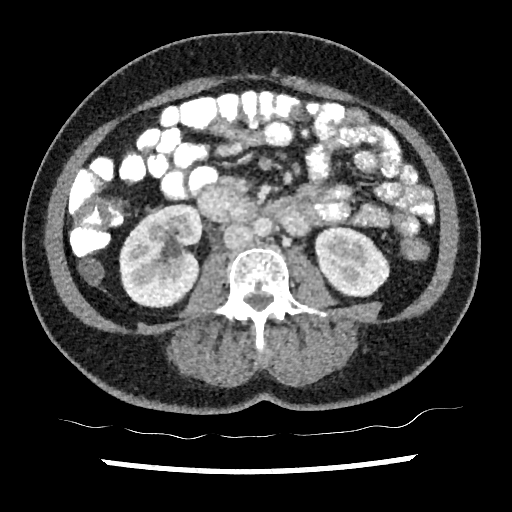 CT scan slice

Kidney: 120, 205, 201, 306; 316, 228, 387, 295.